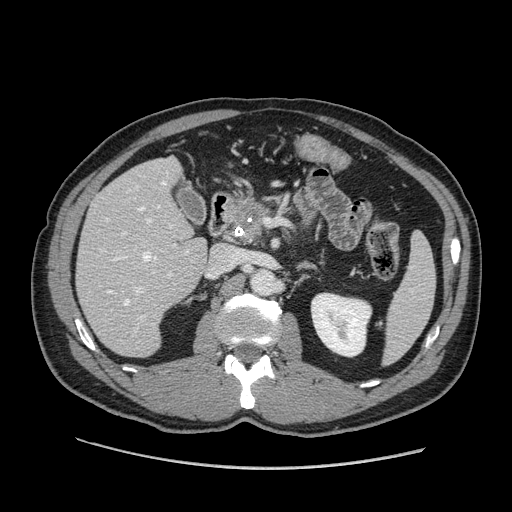
CT scan slice, Abdomen

pancreas: (228, 199, 274, 245) | pancreatic tumor: (238, 202, 263, 233)